Field of view 351x351 mm; CT; Slice 168/588 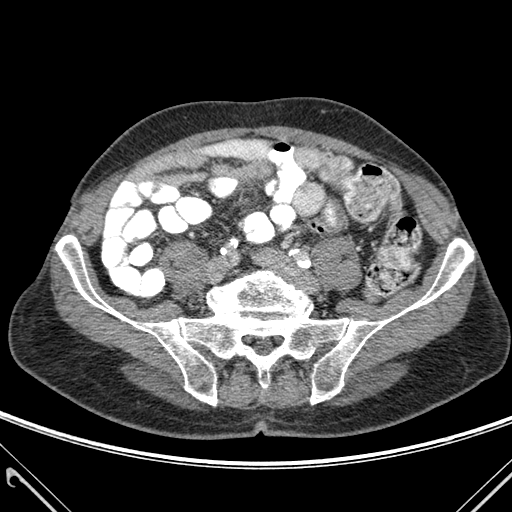

<segmentation>
  <bone>(x1=55, y1=235, x2=473, y2=405)</bone>
</segmentation>